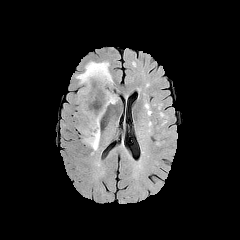
FLAIR magnetic resonance.
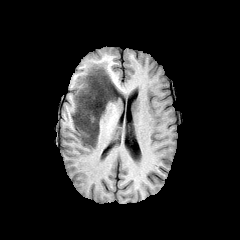
Same slice, T1-weighted MRI.
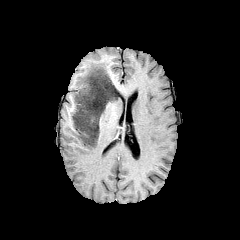
Same slice, post-contrast T1-weighted MRI.
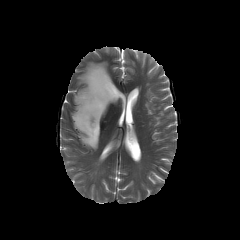
T2-weighted MR image.
Brain. 240x240.
Non-enhancing tumor core at (73,69,119,146).
Edema at (76,63,106,91).